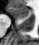
MR | Medial temporal lobe
Anterior hippocampus = (left=9, top=7, right=28, bottom=18).